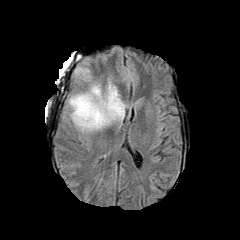
FLAIR MRI.
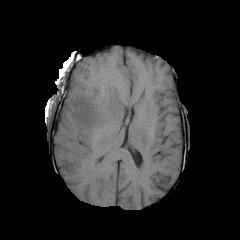
T1-weighted magnetic resonance.
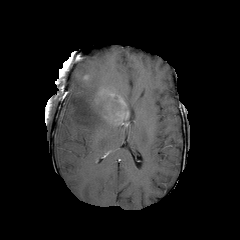
Same slice, post-contrast T1-weighted MRI.
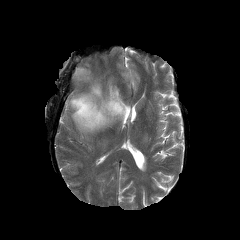
T2-weighted MR image.
Head
3 edema regions are located at rect(67, 84, 110, 132); rect(74, 66, 89, 75); rect(107, 81, 118, 94). The enhancing tumor lies within rect(91, 89, 129, 123).